CT, Slice index 437

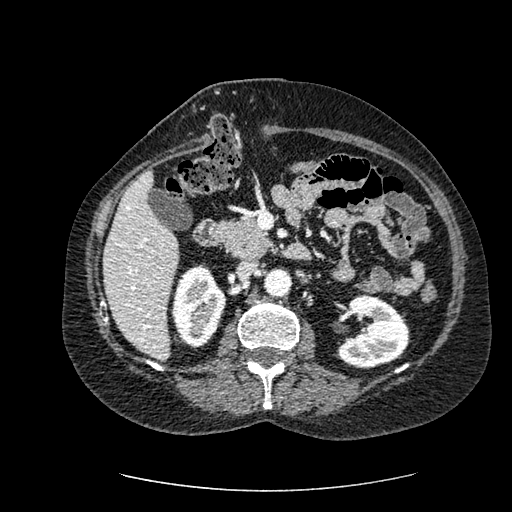
Kidney: bounding box [x1=339, y1=296, x2=408, y2=367], [x1=173, y1=266, x2=225, y2=346].
Liver: bounding box [x1=103, y1=170, x2=177, y2=359].